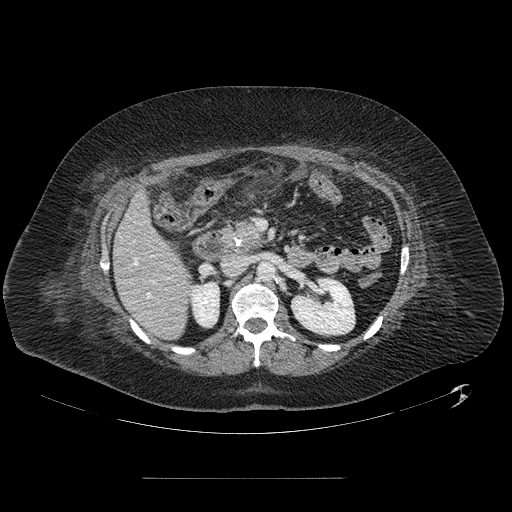
CT scan slice
The pancreatic tumor is at 239, 224, 255, 239. The pancreas is bounded by 222, 222, 260, 252.